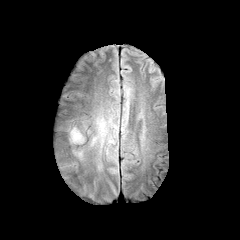
FLAIR magnetic resonance.
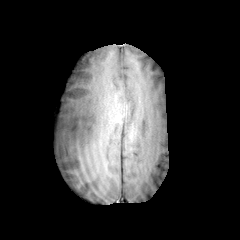
T1-weighted MR.
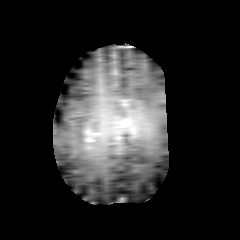
Post-contrast T1-weighted magnetic resonance.
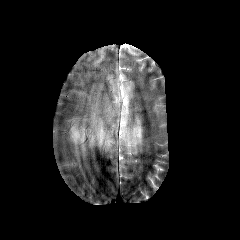
T2-weighted MR image of the same slice.
Head.
The edema lies within bbox=[72, 129, 79, 141].